Slice 104/155.
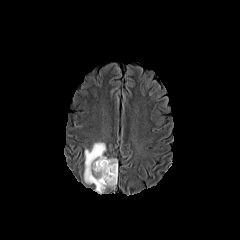
FLAIR MRI.
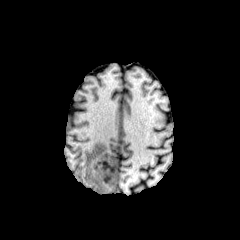
Same slice, T1-weighted magnetic resonance.
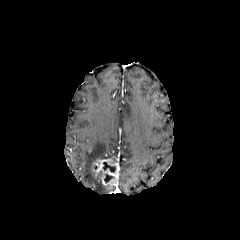
Post-contrast T1-weighted magnetic resonance of the same slice.
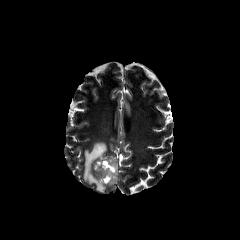
T2-weighted MRI of the same slice.
The edema is at (left=83, top=141, right=106, bottom=191). The enhancing tumor appears at (left=92, top=158, right=118, bottom=185). 3 non-enhancing tumor core regions appear at (left=104, top=173, right=114, bottom=183), (left=102, top=162, right=115, bottom=172), (left=90, top=164, right=102, bottom=182).